CT scan slice, Slice index 351
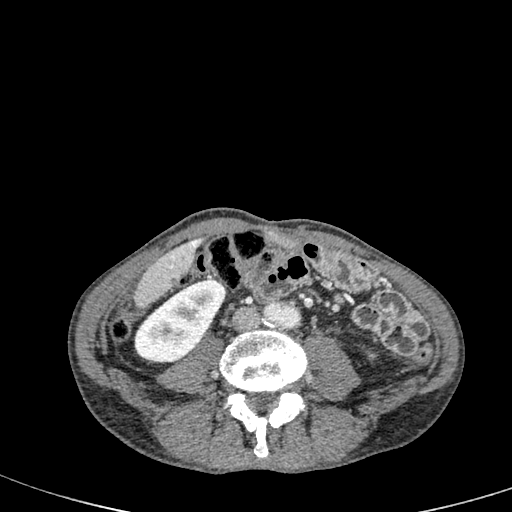 kidney:
  - <bbox>135, 280, 224, 361</bbox>
liver:
  - <bbox>135, 237, 204, 307</bbox>